Slice 75/155
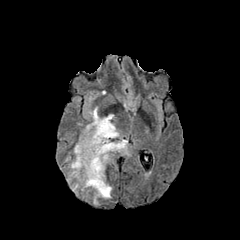
FLAIR MRI.
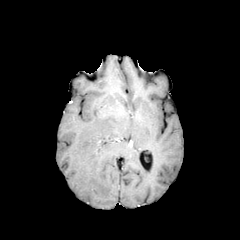
T1-weighted magnetic resonance.
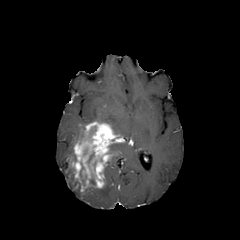
Post-contrast T1-weighted magnetic resonance.
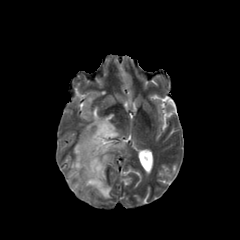
T2-weighted magnetic resonance.
The enhancing tumor lies within left=71, top=121, right=125, bottom=191. The non-enhancing tumor core is bounded by left=79, top=165, right=86, bottom=186. 5 edema regions are located at left=66, top=161, right=74, bottom=183; left=110, top=139, right=130, bottom=155; left=85, top=106, right=119, bottom=133; left=84, top=176, right=112, bottom=204; left=70, top=183, right=80, bottom=194.